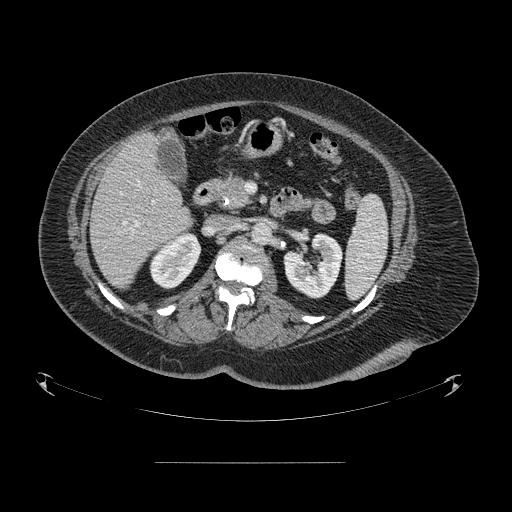 CT slice
Pancreatic tumor at bbox=[216, 179, 241, 197].
Pancreas at bbox=[211, 178, 248, 208].